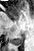
Magnetic resonance; Medial temporal lobe
The posterior hippocampus is bounded by 11:34:24:45.